CT slice, Slice 481 of 917
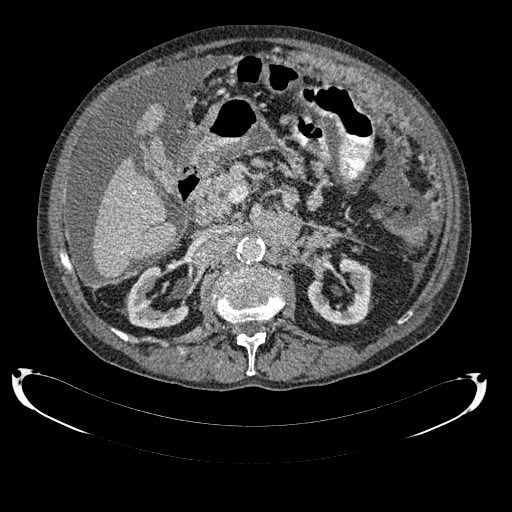 Liver = bbox(93, 156, 175, 278); bbox(151, 137, 163, 155); bbox(136, 104, 163, 132).
Kidney = bbox(308, 256, 370, 324); bbox(127, 267, 187, 328).